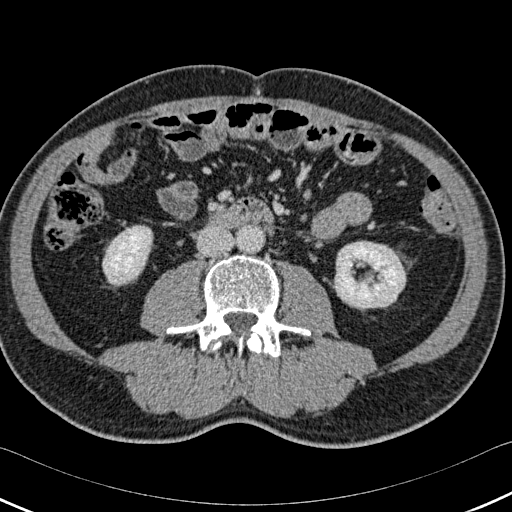 CT scan slice; Abdomen
Kidney: region(103, 226, 151, 284); region(335, 242, 405, 308).
Bone: region(211, 341, 221, 350); region(239, 336, 242, 356); region(167, 255, 310, 357).